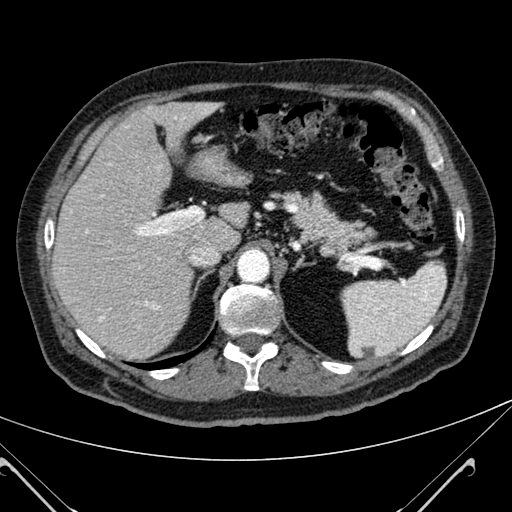

Computed tomography
Liver at 50, 99, 244, 358.